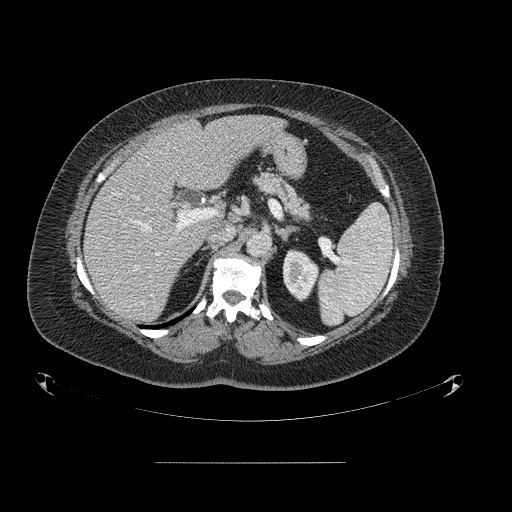
Computed tomography
Annotated regions:
• pancreas: 254 172 309 219